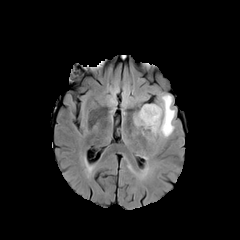
FLAIR magnetic resonance.
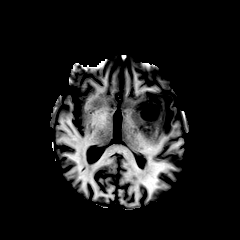
T1-weighted MRI of the same slice.
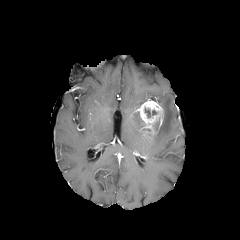
Same slice, post-contrast T1-weighted MRI.
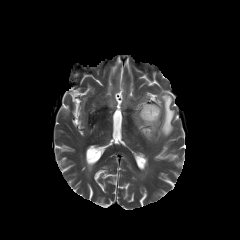
T2-weighted MRI of the same slice.
edema:
  - (left=154, top=94, right=175, bottom=136)
  - (left=135, top=112, right=144, bottom=126)
enhancing_tumor:
  - (left=138, top=102, right=162, bottom=131)